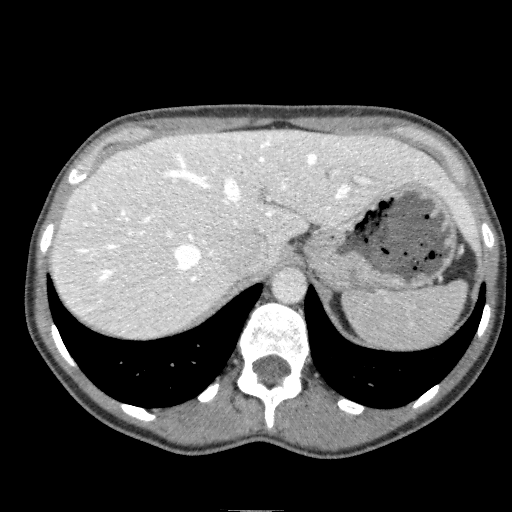
CT image | Abdomen

The liver lies within left=51, top=129, right=482, bottom=339.